Abdomen; Field of view 438 mm wide, 2.50 mm slice spacing; CT scan slice 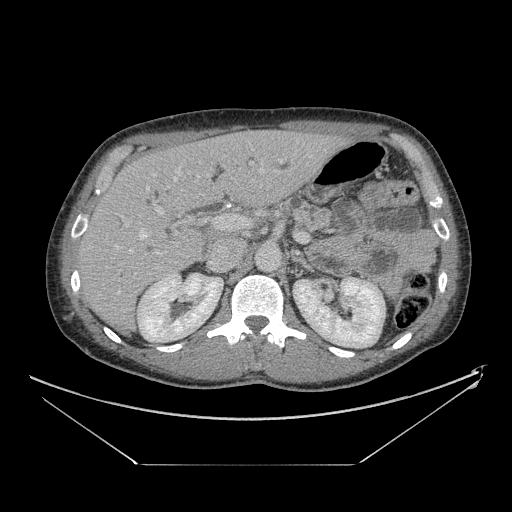
Pancreas — x1=275 y1=196 x2=333 y2=234.